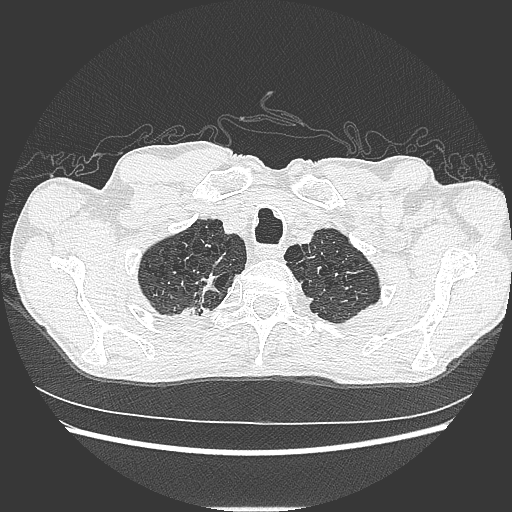
Computed tomography, Chest

The lung tumor is bounded by bbox(179, 269, 227, 316).